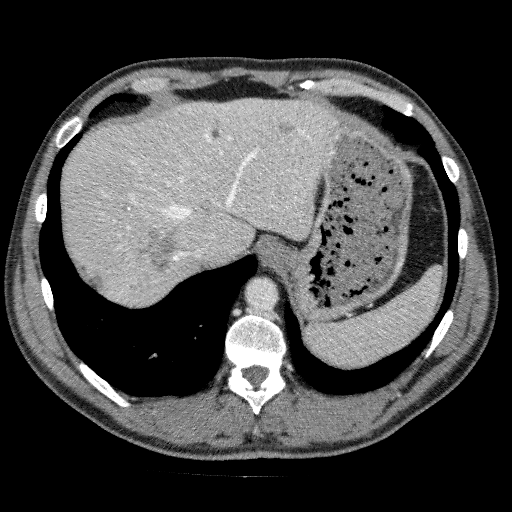

CT image
Liver: [63, 98, 332, 308].
Liver lesion: [138, 224, 180, 273], [74, 257, 106, 290], [277, 122, 293, 134].